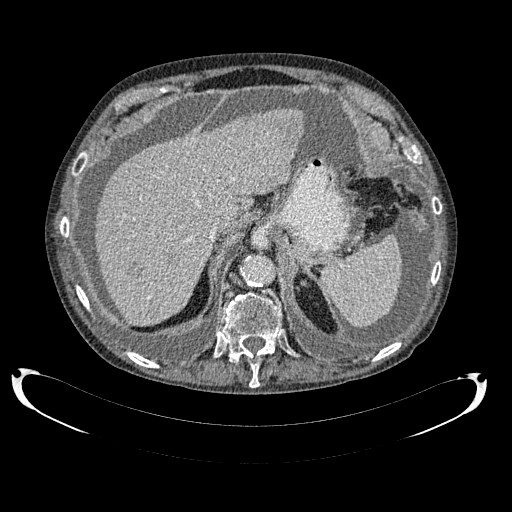 Liver | CT image
Liver: bounding box left=95, top=108, right=303, bottom=325.
Liver lesion: bounding box left=167, top=257, right=179, bottom=266; left=128, top=262, right=142, bottom=275; left=278, top=118, right=299, bottom=145.